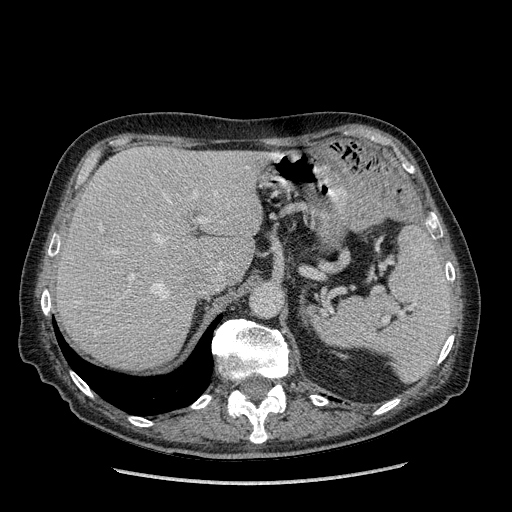
CT image.

Liver = 57:146:262:370.